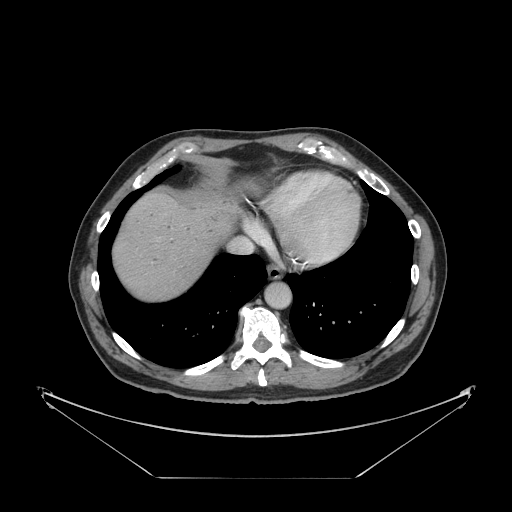
Image size 512x512. CT.

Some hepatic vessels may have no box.
Findings:
* hepatic vessel: bbox(232, 226, 254, 252); bbox(258, 226, 260, 228); bbox(257, 239, 260, 242)